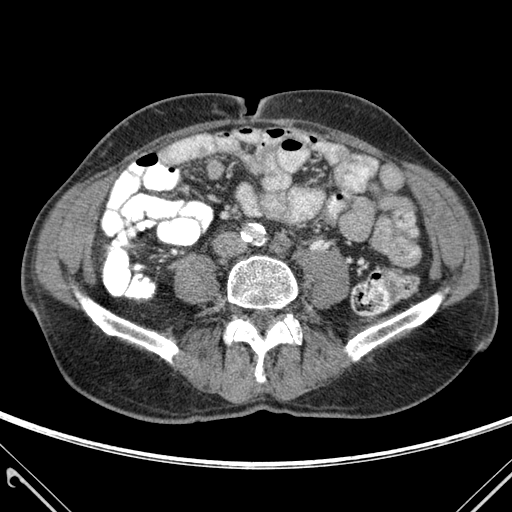
CT slice
4 bone regions are bounded by [225,315,301,381], [81,298,177,361], [346,294,441,359], [228,256,297,308].